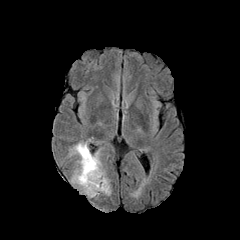
FLAIR MR.
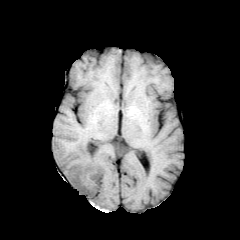
T1-weighted MR of the same slice.
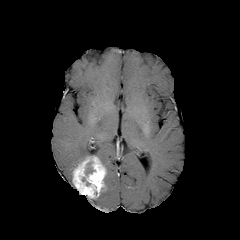
Post-contrast T1-weighted magnetic resonance.
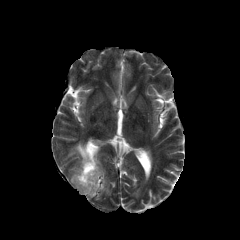
T2-weighted MR.
Brain.
Enhancing tumor: left=72, top=155, right=105, bottom=198.
Edema: left=69, top=141, right=89, bottom=163; left=103, top=177, right=110, bottom=194.